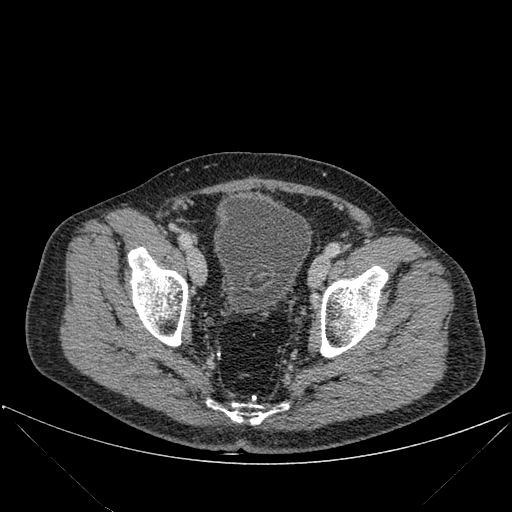 512x512 | Lower abdomen | CT
urinary bladder: <box>213,196,311,313</box> | bone: <box>128,247,187,346</box>, <box>320,266,387,357</box>, <box>206,400,288,425</box>